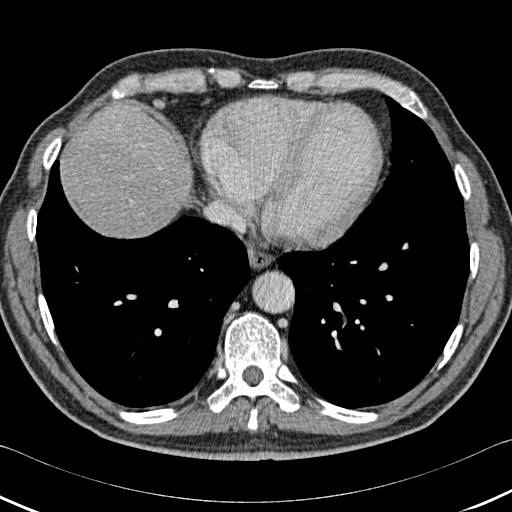 Computed tomography; 512x512

Liver: bounding box 72 108 186 237.
Bone: bounding box 438 325 462 369, 208 313 299 412, 27 209 36 240, 397 91 426 117, 248 408 257 428, 38 294 56 344, 455 164 470 199, 218 367 225 377, 317 399 377 423, 249 80 277 88, 43 137 60 169, 470 243 478 277, 112 84 127 98, 120 409 176 424.
Lung: bounding box 36 159 252 407, 271 95 469 408.